FLAIR magnetic resonance.
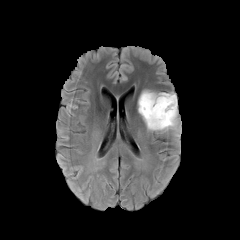
T1-weighted MR.
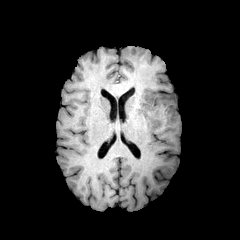
Post-contrast T1-weighted MRI.
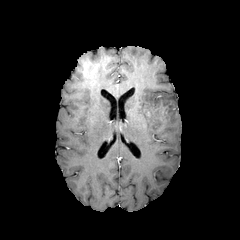
T2-weighted MR.
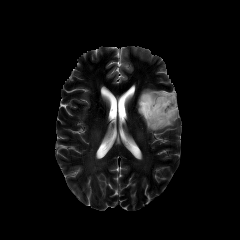
Brain; Image size 240x240
edema:
  - left=137, top=89, right=177, bottom=134
non-enhancing_tumor_core:
  - left=140, top=95, right=175, bottom=123